CT; Slice index 80
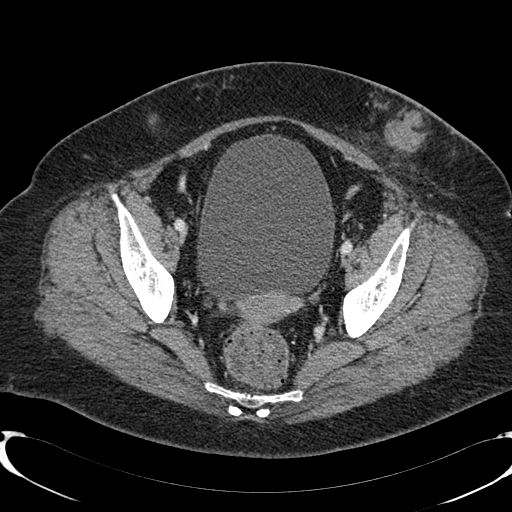
urinary_bladder:
  - bbox(198, 134, 334, 300)